Image size 240x240.
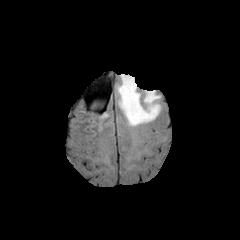
FLAIR magnetic resonance.
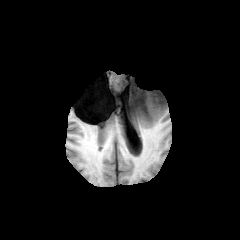
Same slice, T1-weighted magnetic resonance.
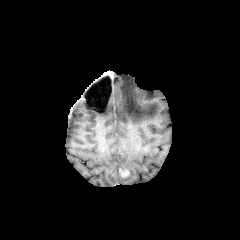
Same slice, post-contrast T1-weighted MR.
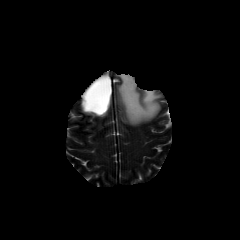
T2-weighted magnetic resonance.
Findings:
- edema: (left=117, top=74, right=160, bottom=125)